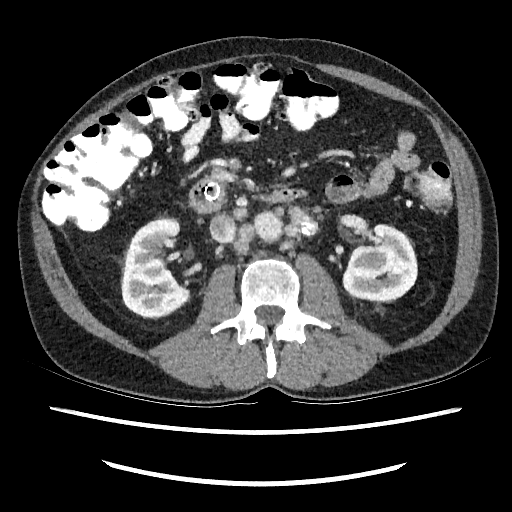 Abdomen; CT
2 kidney regions are located at <bbox>122, 220, 189, 316</bbox>, <bbox>344, 225, 416, 300</bbox>.